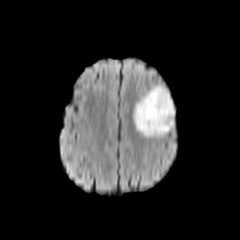
FLAIR magnetic resonance.
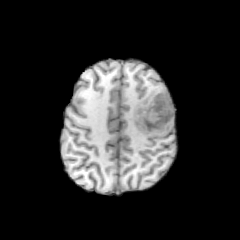
T1-weighted MRI.
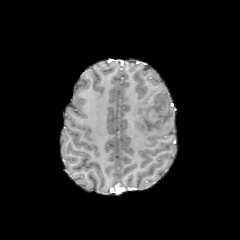
Post-contrast T1-weighted magnetic resonance of the same slice.
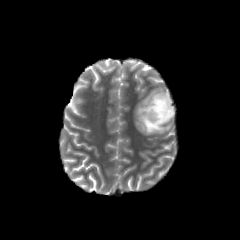
T2-weighted magnetic resonance of the same slice.
240x240 px
The non-enhancing tumor core appears at 140, 92, 173, 130. The edema is at 132, 82, 175, 137.